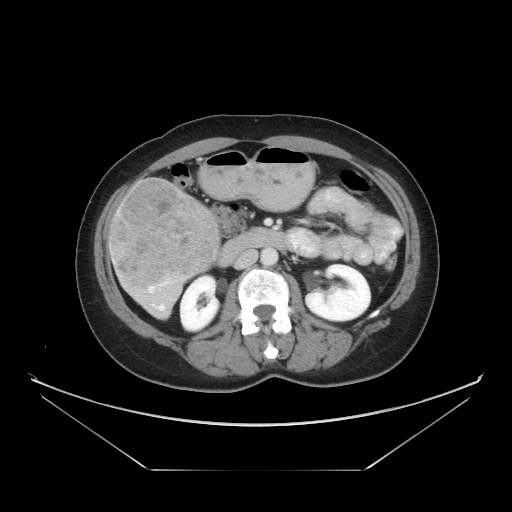

CT, Liver
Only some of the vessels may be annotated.
Annotated regions:
• liver tumor: [109, 179, 218, 294]